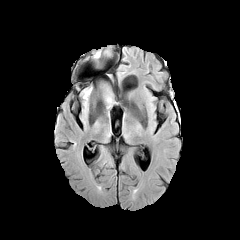
FLAIR MR.
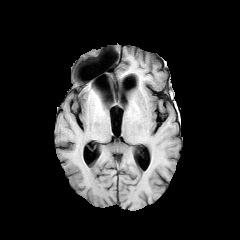
T1-weighted MR image of the same slice.
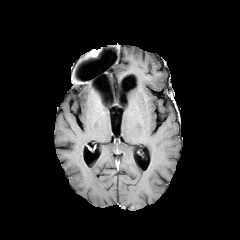
Post-contrast T1-weighted MR.
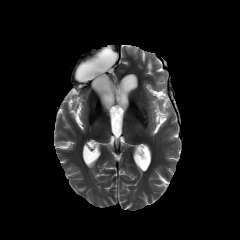
T2-weighted MRI of the same slice.
Brain
Edema — 104 88 113 107.